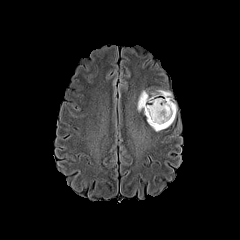
FLAIR magnetic resonance.
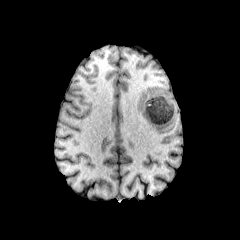
T1-weighted MRI of the same slice.
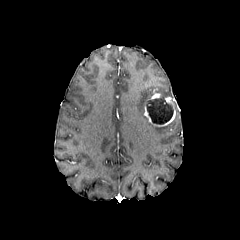
Post-contrast T1-weighted MR image of the same slice.
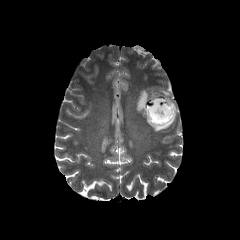
Same slice, T2-weighted MR image.
edema: 158:90:171:97, 137:89:154:112, 148:120:173:131 | enhancing tumor: 143:92:176:127 | non-enhancing tumor core: 146:98:173:124